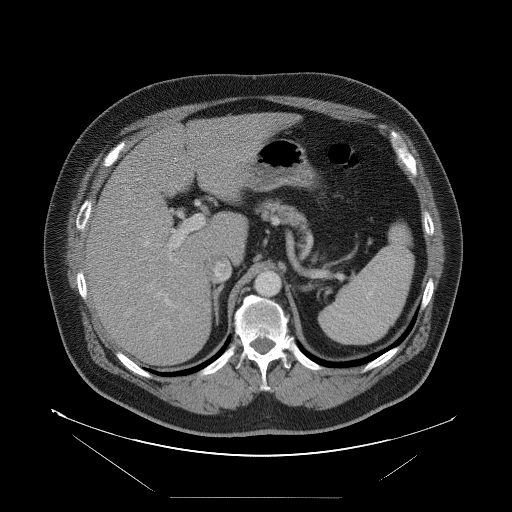 CT; Abdomen
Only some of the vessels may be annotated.
8 hepatic vessel regions appear at rect(123, 220, 126, 223); rect(144, 240, 148, 246); rect(121, 282, 125, 283); rect(169, 256, 171, 259); rect(169, 237, 177, 248); rect(156, 292, 161, 296); rect(147, 284, 153, 288); rect(165, 294, 175, 307).